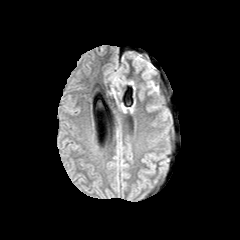
FLAIR MRI.
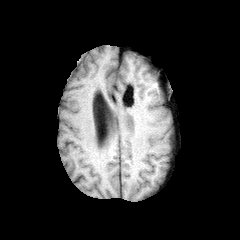
Same slice, T1-weighted magnetic resonance.
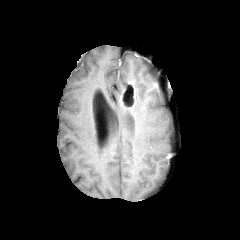
Post-contrast T1-weighted MR image of the same slice.
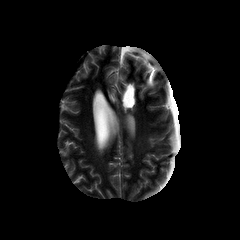
Same slice, T2-weighted MR image.
Brain; 240x240 px
Edema — (x1=147, y1=76, x2=155, y2=92), (x1=111, y1=72, x2=118, y2=86), (x1=144, y1=68, x2=154, y2=76).